FLAIR MR.
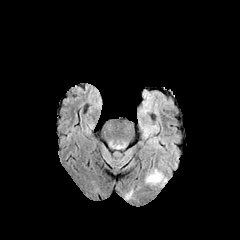
T1-weighted MRI.
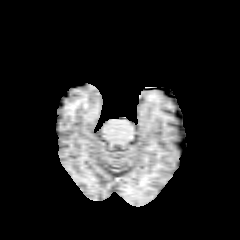
Post-contrast T1-weighted MR.
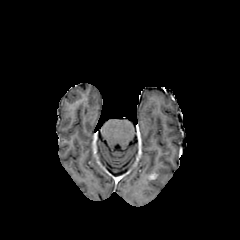
T2-weighted MRI.
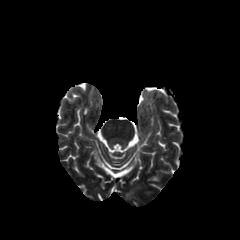
Brain. 240x240.
{
  "edema": [
    "box=[146, 169, 166, 185]"
  ]
}